Slice 56/155 | Image size 240x240 | Image width 240 mm
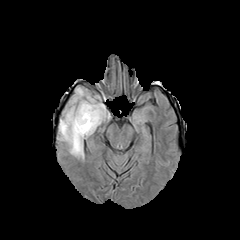
FLAIR MRI.
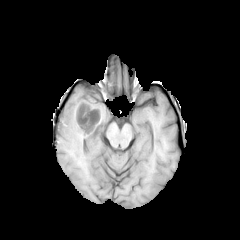
Same slice, T1-weighted MR image.
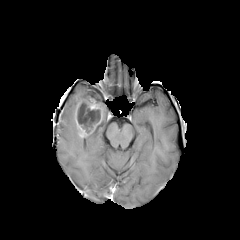
Post-contrast T1-weighted MRI.
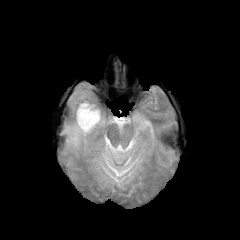
T2-weighted MR image of the same slice.
The edema appears at x1=59, y1=88, x2=110, y2=159. The non-enhancing tumor core is located at x1=76, y1=99, x2=103, y2=133.